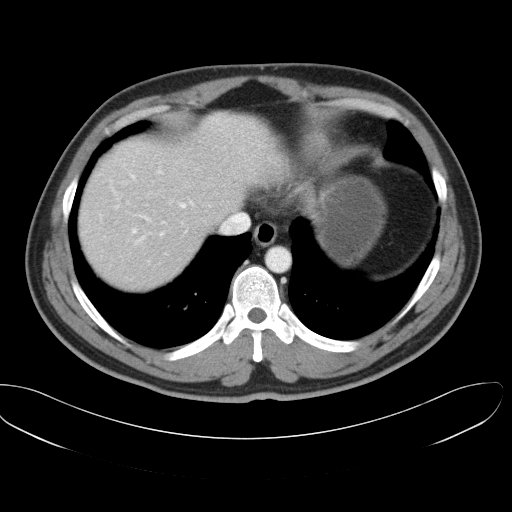
CT slice | Abdomen
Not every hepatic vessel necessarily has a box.
Hepatic vessel: bounding box bbox(135, 236, 143, 243); bbox(130, 174, 135, 179); bbox(134, 214, 137, 215); bbox(148, 261, 149, 262); bbox(132, 229, 136, 232); bbox(160, 232, 163, 234); bbox(157, 170, 162, 173); bbox(170, 200, 173, 203); bbox(115, 206, 118, 207); bbox(161, 221, 164, 223); bbox(221, 213, 248, 233); bbox(140, 215, 150, 220); bbox(179, 203, 185, 207).